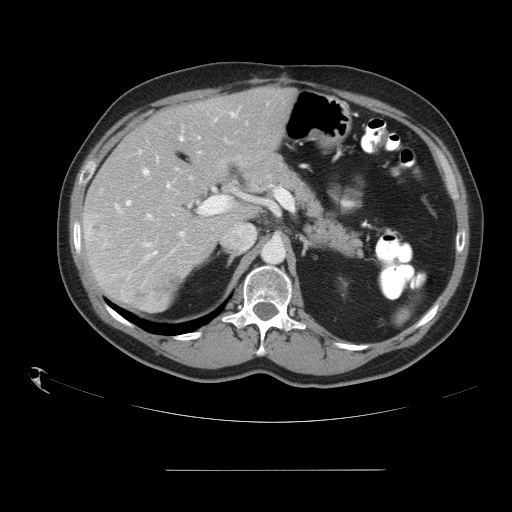

Abdomen | CT slice

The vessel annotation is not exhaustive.
Hepatic vessel = 179 231 183 235, 248 197 251 198, 126 201 130 204, 179 136 183 140, 143 169 148 174, 146 214 151 218, 166 184 169 187, 199 196 226 214, 189 177 191 178, 230 112 236 116.
Liver tumor = 157 275 179 294, 91 224 102 230.